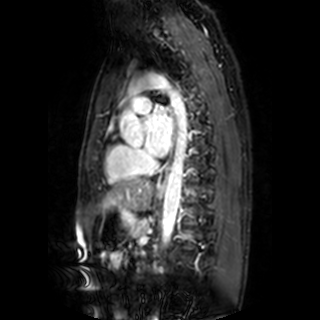 MRI, Heart
left_atrium:
  - (x1=145, y1=106, x2=172, y2=158)